CT

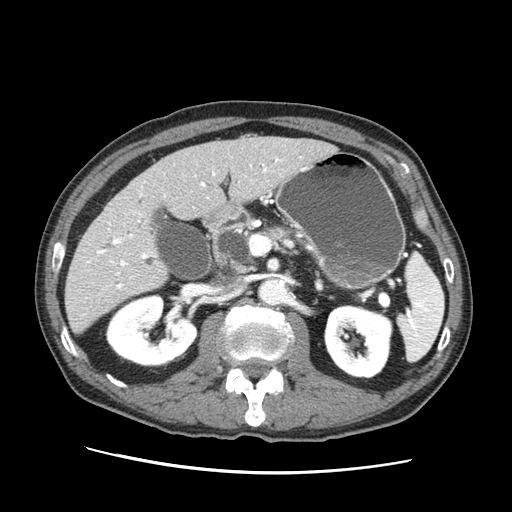

Pancreas at (left=260, top=225, right=292, bottom=239).